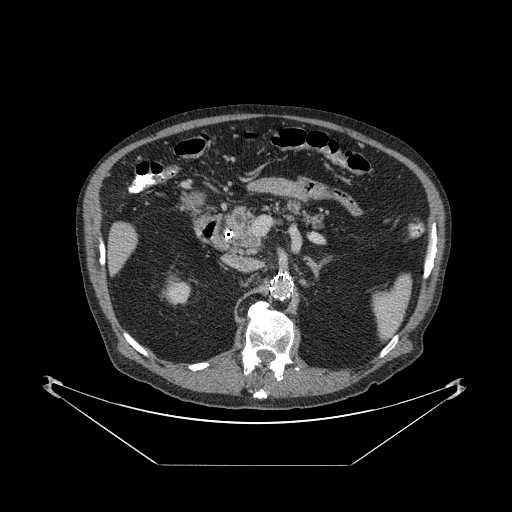
Abdomen | CT slice
Pancreas: 264 202 300 219, 306 216 324 228, 225 207 260 250.
Pancreatic tumor: 229 212 252 241.